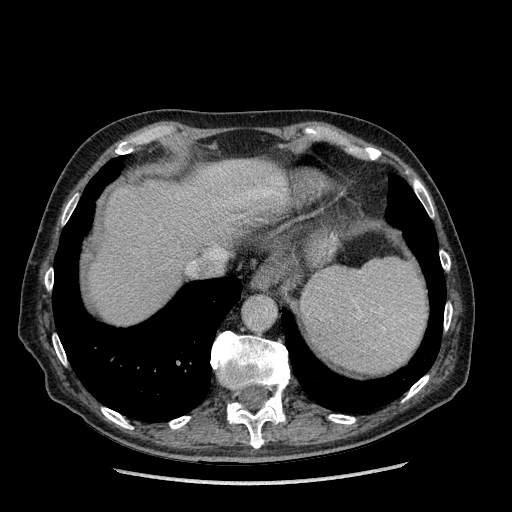
512x512; CT image
Segmented structures:
* liver: 89, 160, 286, 324